CT slice
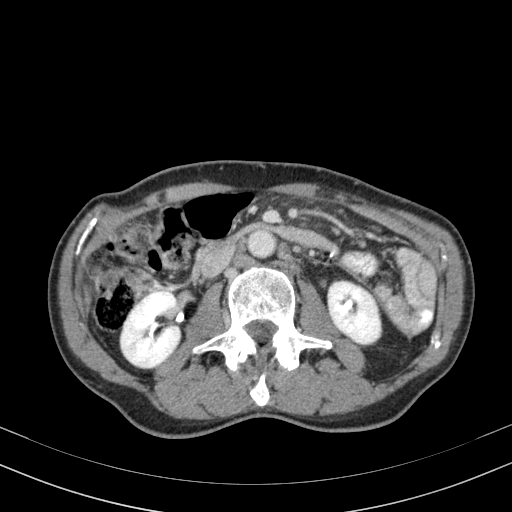

Segmented structures:
- kidney: 121, 291, 179, 367; 328, 282, 380, 343